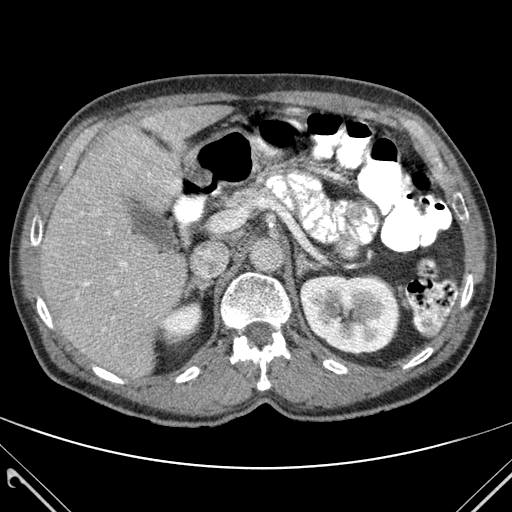
CT image. Liver.

{
  "liver": [
    "<bbox>40, 126, 186, 378</bbox>",
    "<bbox>143, 106, 229, 153</bbox>"
  ],
  "bone": [
    "<bbox>230, 331, 289, 389</bbox>",
    "<bbox>404, 348, 432, 367</bbox>",
    "<bbox>93, 367, 122, 383</bbox>",
    "<bbox>37, 298, 52, 327</bbox>",
    "<bbox>176, 367, 198, 381</bbox>",
    "<bbox>221, 273, 289, 328</bbox>",
    "<bbox>457, 193, 467, 216</bbox>",
    "<bbox>461, 275, 472, 306</bbox>",
    "<bbox>323, 360, 346, 373</bbox>",
    "<bbox>31, 212, 41, 246</bbox>"
  ],
  "kidney": [
    "<bbox>162, 307, 198, 335</bbox>",
    "<bbox>301, 277, 397, 352</bbox>"
  ]
}